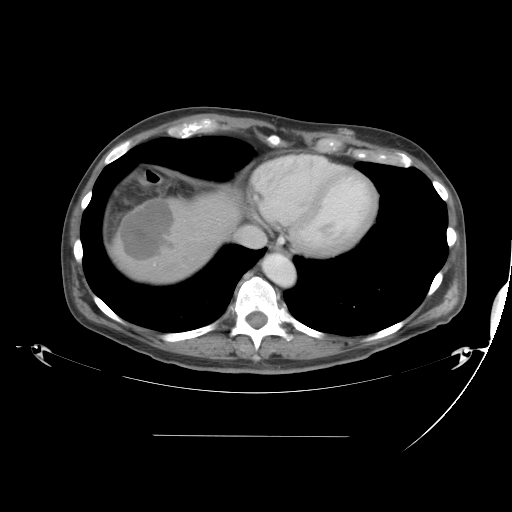

CT image; Abdomen; 512x512 px
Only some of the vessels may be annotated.
The hepatic vessel is bounded by region(242, 227, 250, 237). The liver tumor is at region(120, 199, 172, 259).